Slice 35 of 83; Computed tomography

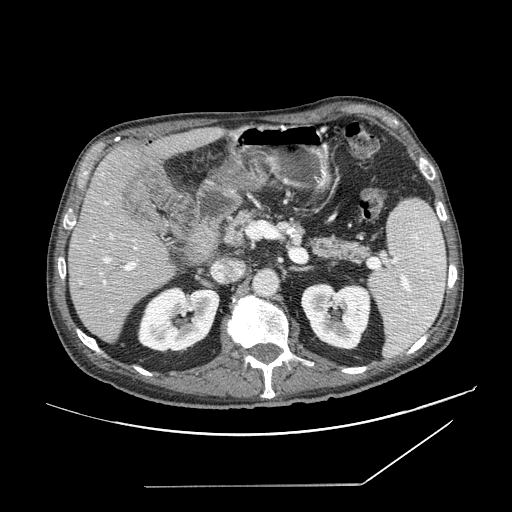 {"pancreas": ["box=[311, 239, 365, 257]", "box=[225, 213, 252, 244]"]}